CT scan slice | Image size 512x512 | Lower abdomen

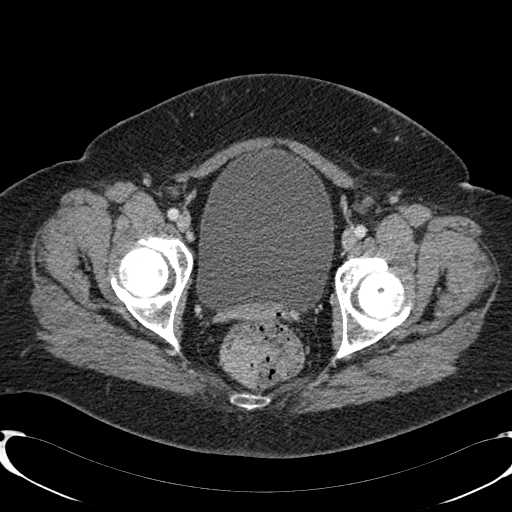 Segmented structures:
• urinary bladder: bbox=[196, 146, 333, 310]